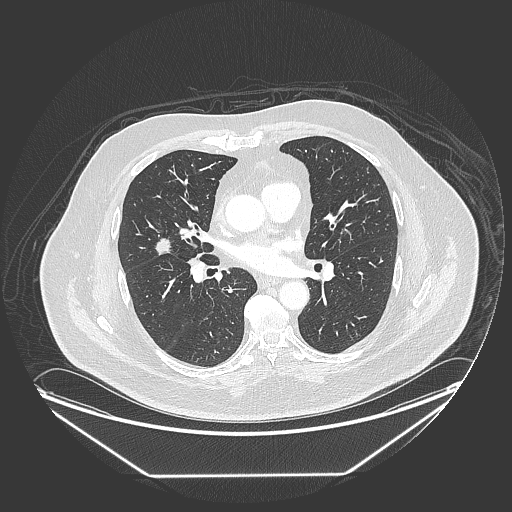

Computed tomography; 512x512

Annotated regions:
- lung tumor: box=[154, 237, 171, 255]